Slice 78 of 155. Brain.
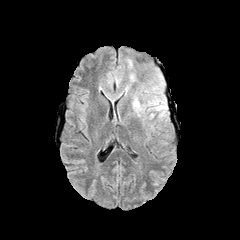
FLAIR MR image.
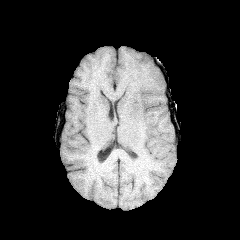
T1-weighted magnetic resonance.
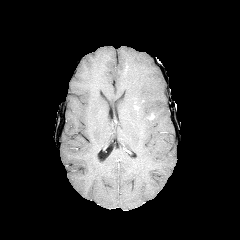
Post-contrast T1-weighted MR image.
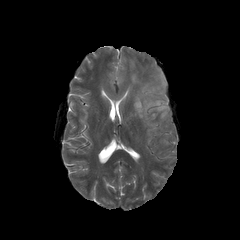
Same slice, T2-weighted MR image.
Edema: bounding box 133,71,167,121.